Computed tomography. Slice 429 of 761. 512x512 px.

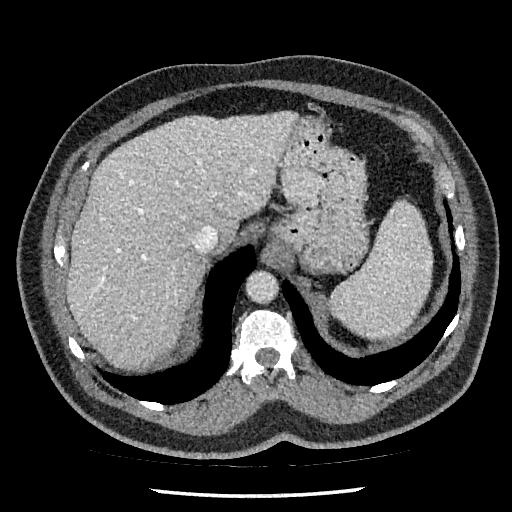

Annotated regions:
* liver: [66,111,299,368]